CT slice. Image width 360 mm. Slice 66/88.
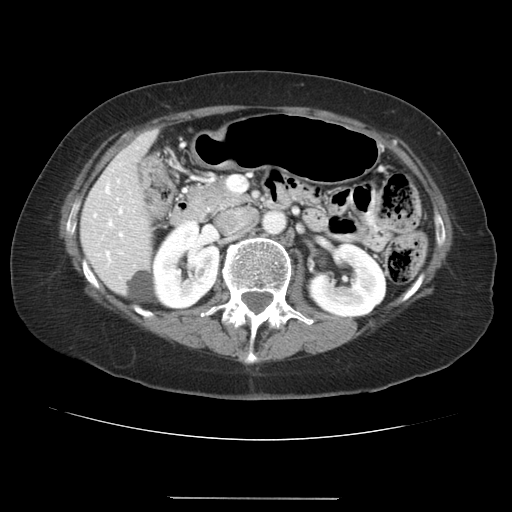 <segmentation>
  <colon_tumor>box=[140, 156, 177, 219]</colon_tumor>
</segmentation>